FLAIR MRI.
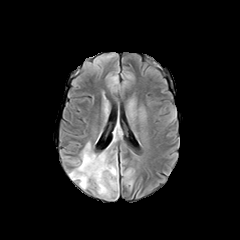
T1-weighted MR image.
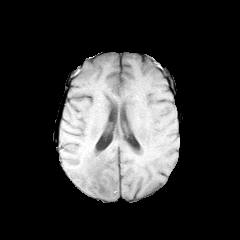
Post-contrast T1-weighted MRI.
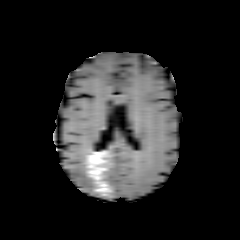
T2-weighted MR.
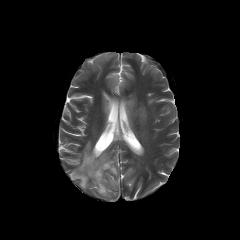
Head.
Edema: l=70, t=151, r=89, b=187; l=106, t=162, r=117, b=177.
Enhancing tumor: l=98, t=183, r=107, b=195; l=86, t=154, r=107, b=180.
Non-enhancing tumor core: l=88, t=174, r=109, b=191.